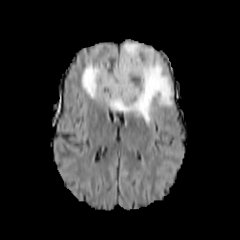
FLAIR MRI.
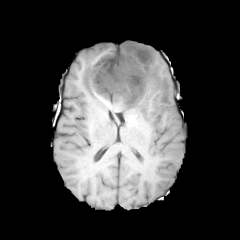
T1-weighted MR.
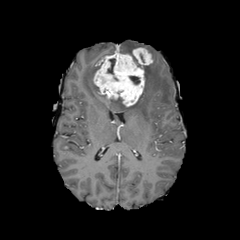
Post-contrast T1-weighted MR image.
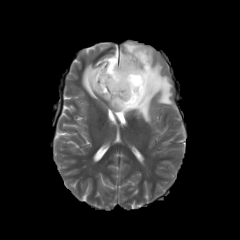
T2-weighted MRI.
Head
Annotated regions:
* enhancing tumor: l=133, t=47, r=152, b=64; l=93, t=51, r=144, b=106
* non-enhancing tumor core: l=109, t=97, r=123, b=106; l=107, t=58, r=115, b=74; l=129, t=76, r=140, b=84
* edema: l=81, t=61, r=173, b=122; l=121, t=42, r=154, b=59